Liver; CT 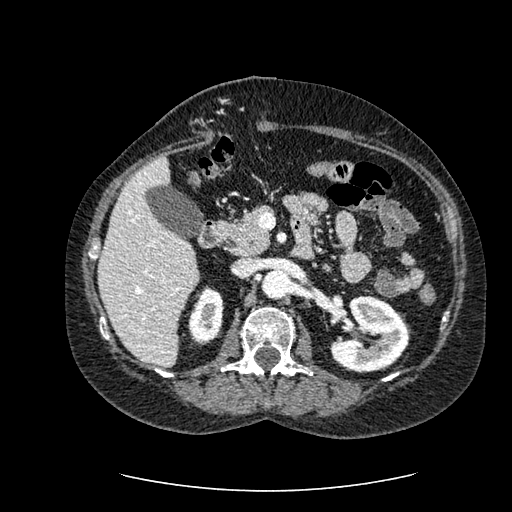 Liver: bounding box l=98, t=157, r=199, b=365.
Kidney: bounding box l=189, t=288, r=222, b=341; l=325, t=297, r=408, b=371.